CT image; 512x512 px

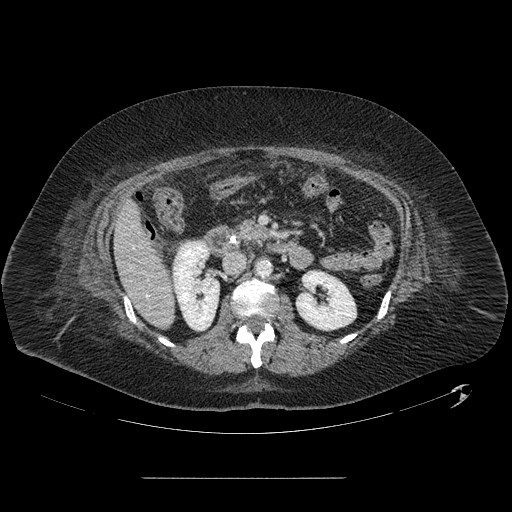
{
  "pancreas": [
    "x1=239, y1=220, x2=269, y2=242"
  ],
  "pancreatic_tumor": [
    "x1=242, y1=225, x2=259, y2=236"
  ]
}